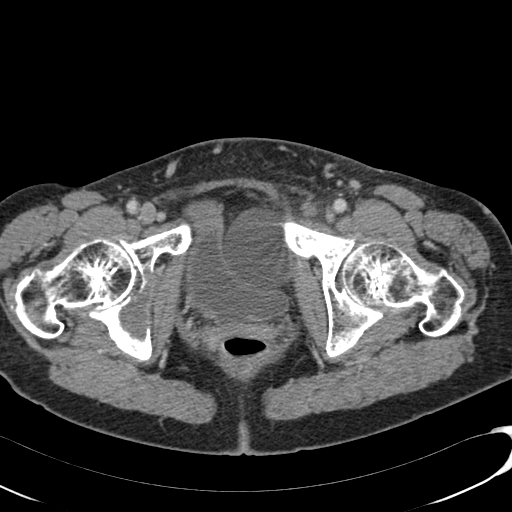
CT image

Urinary bladder — 183:200:289:326.